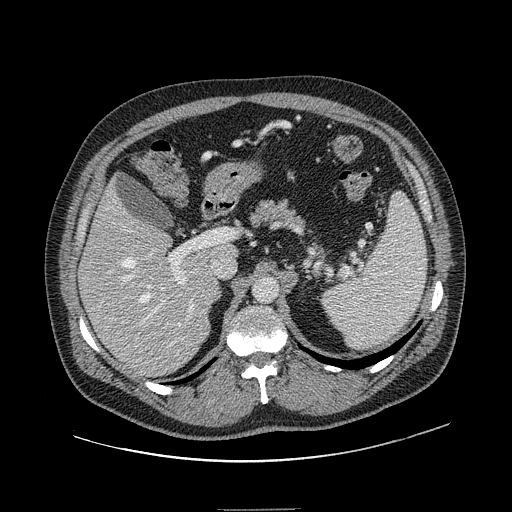 CT image
<segmentation>
  <pancreas>bbox=[313, 244, 327, 261]; bbox=[248, 201, 304, 227]</pancreas>
</segmentation>